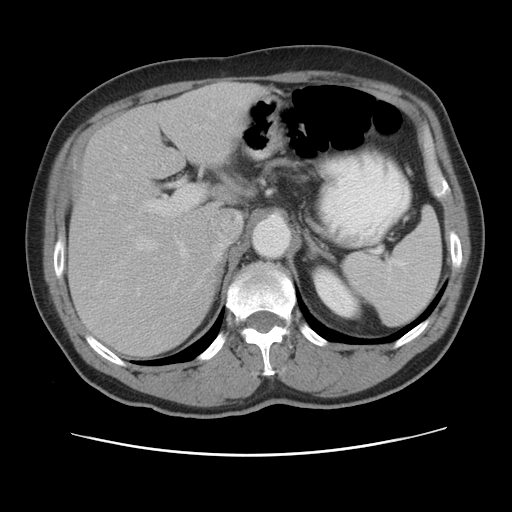 Abdomen; CT slice

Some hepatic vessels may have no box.
<segmentation>
  <hepatic_vessel>bbox(194, 125, 196, 126); bbox(121, 146, 126, 153); bbox(136, 288, 138, 292); bbox(178, 242, 185, 255); bbox(110, 195, 115, 200); bbox(116, 174, 119, 177); bbox(133, 135, 136, 136); bbox(212, 247, 215, 254); bbox(138, 209, 140, 211); bbox(120, 132, 121, 133); bbox(162, 165, 164, 169); bbox(173, 283, 174, 285); bbox(139, 146, 142, 148)</hepatic_vessel>
</segmentation>